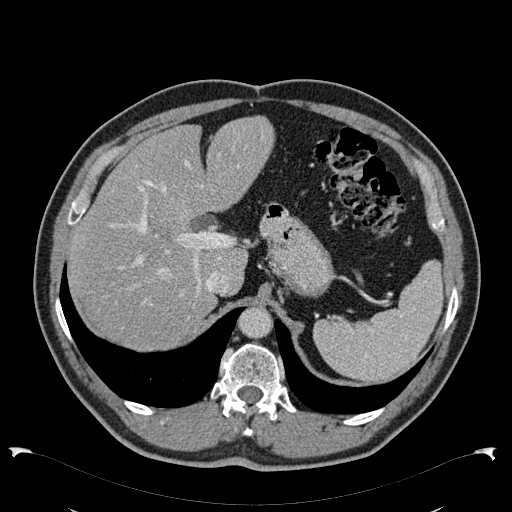
CT image
Segmented structures:
• liver: box(68, 117, 274, 348)